Slice 170 of 244; CT image; Image size 512x512 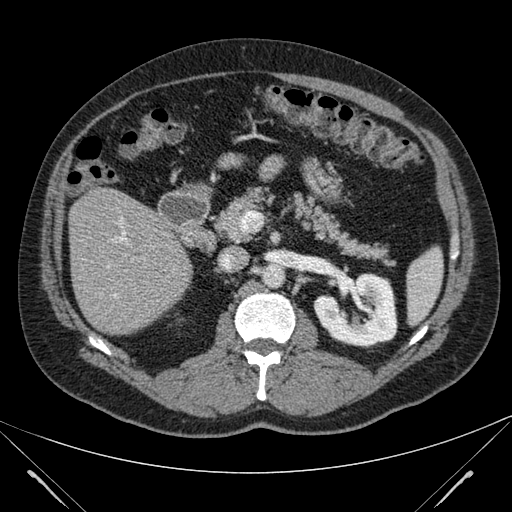

Liver: bbox=[69, 187, 192, 334].
Kidney: bbox=[315, 274, 396, 345].